Cardiac | 320x320 px | Slice 88 of 120 | Field of view 400 mm wide, 1.37 mm slice spacing | Magnetic resonance

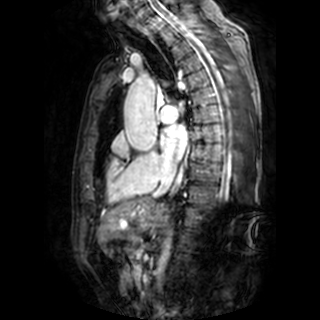
left atrium: 160:124:187:160